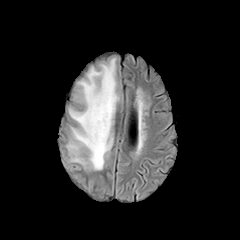
FLAIR MR image.
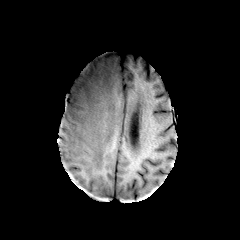
T1-weighted MRI of the same slice.
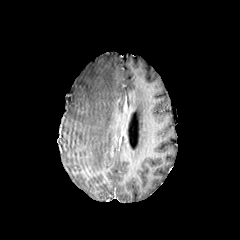
Post-contrast T1-weighted MR.
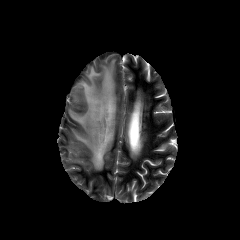
T2-weighted magnetic resonance of the same slice.
Edema: bounding box (x1=70, y1=58, x2=117, y2=169).